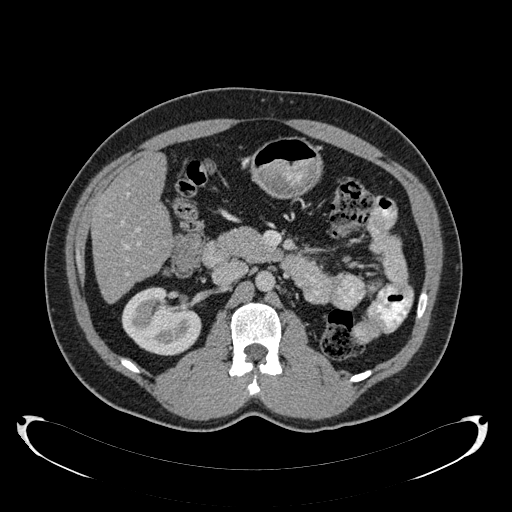 CT image
Segmented structures:
- kidney: rect(122, 288, 200, 354)
- liver: rect(91, 154, 172, 301)